Field of view 500x500 mm. Image size 512x512. Computed tomography.
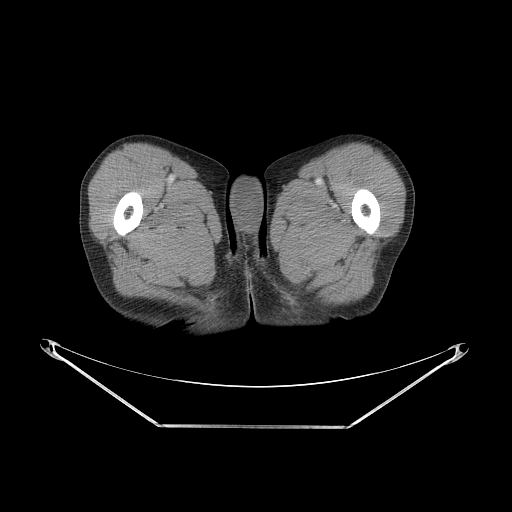
Bone: bounding box [x1=113, y1=191, x2=142, y2=235], [x1=352, y1=189, x2=379, y2=233].